320x320. MR.
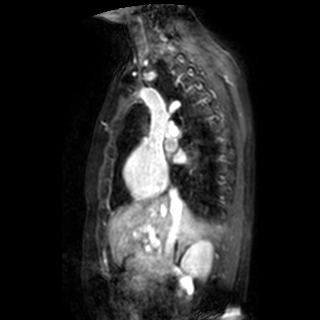
Left atrium: left=165, top=139, right=175, bottom=151; left=175, top=152, right=185, bottom=162.